512x512 px | Computed tomography | Slice 481/751 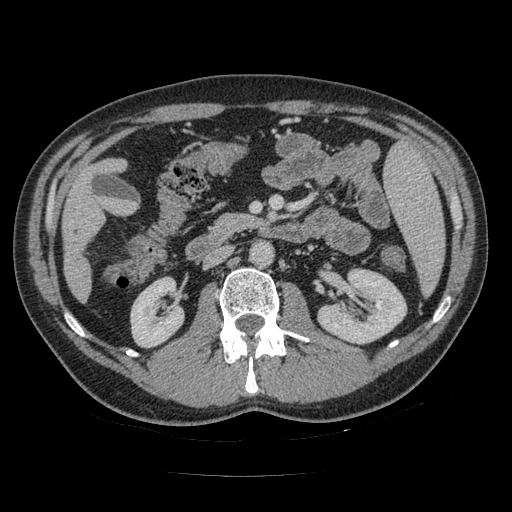 Findings:
• pancreas: (left=213, top=213, right=264, bottom=238)